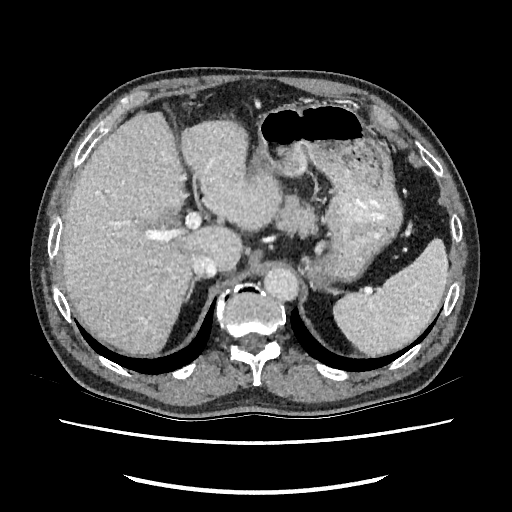

CT scan slice; Abdomen
<segmentation>
  <liver>182,120,280,228; 62,114,240,352</liver>
  <focal_liver_lesion>162,210,171,218</focal_liver_lesion>
</segmentation>